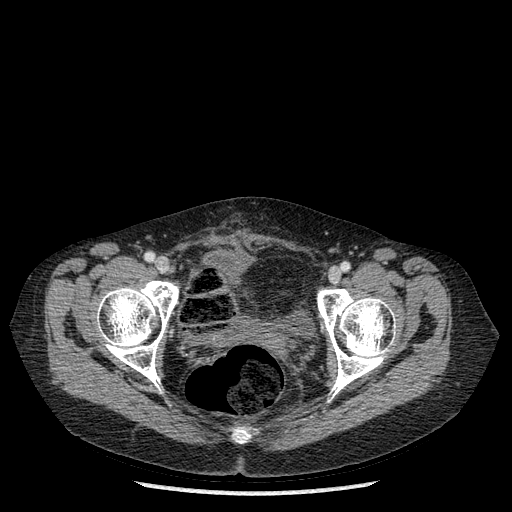

CT

3 bone regions are located at left=232, top=429, right=250, bottom=443; left=95, top=280, right=178, bottom=390; left=317, top=289, right=395, bottom=399.